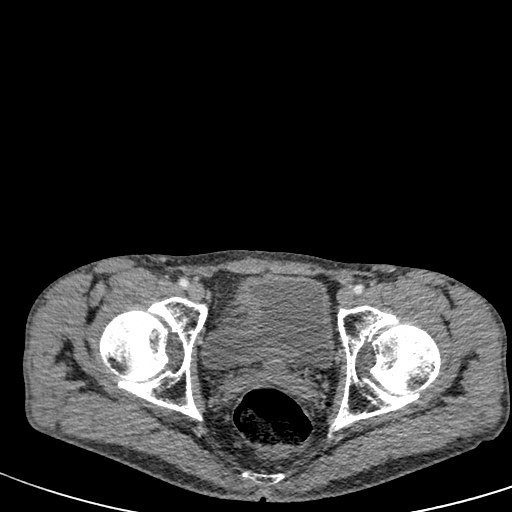

Lower abdomen | Computed tomography
The urinary bladder is bounded by [201,273,333,372].